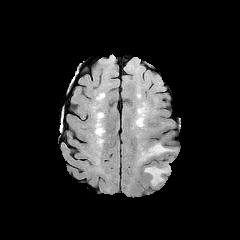
FLAIR magnetic resonance.
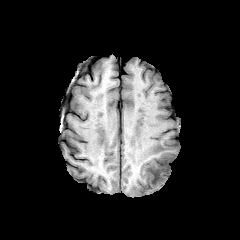
Same slice, T1-weighted MRI.
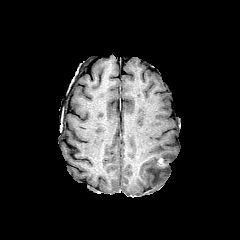
Post-contrast T1-weighted magnetic resonance.
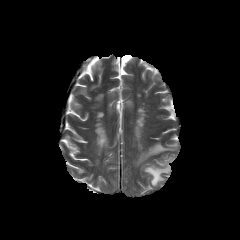
Same slice, T2-weighted MR image.
Head
The enhancing tumor lies within <box>157,158,168,168</box>. 2 edema regions appear at <box>145,166,170,185</box>, <box>139,143,172,161</box>.